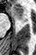
MR image, 36x55

The anterior hippocampus is located at box=[9, 6, 27, 21].